CT scan slice. Abdomen. Slice index 412.

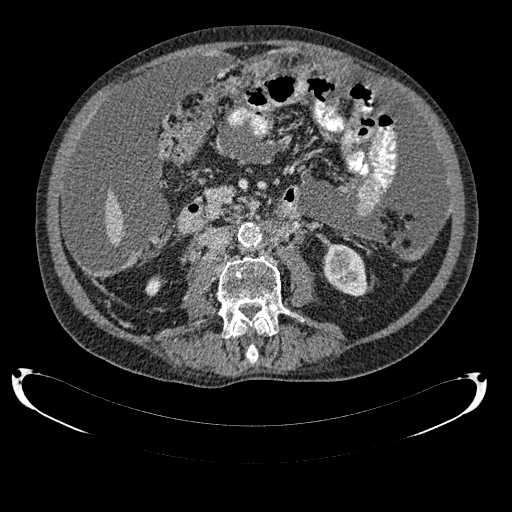
The liver is bounded by {"x1": 105, "y1": 191, "x2": 123, "y2": 243}. 2 kidney regions appear at {"x1": 146, "y1": 279, "x2": 160, "y2": 295}, {"x1": 324, "y1": 245, "x2": 366, "y2": 295}.